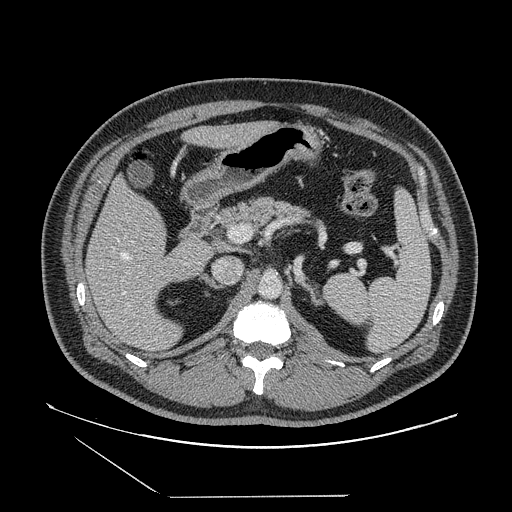

Abdomen. CT slice.

Pancreas: bounding box [206, 195, 312, 254].